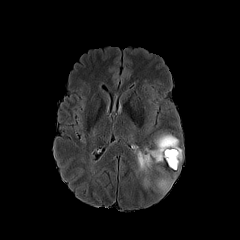
FLAIR MR image.
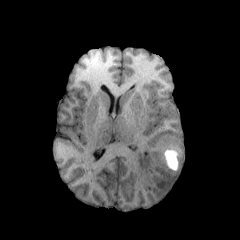
T1-weighted MR.
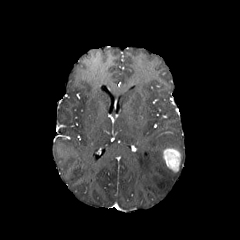
Post-contrast T1-weighted MR image.
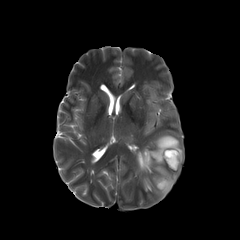
T2-weighted MRI.
Head
Edema: bbox=[155, 177, 172, 194]; bbox=[136, 134, 181, 187].
Enhancing tumor: bbox=[162, 146, 181, 172].